CT slice | Field of view 496x496 mm | 512x512 px | Slice 23/537
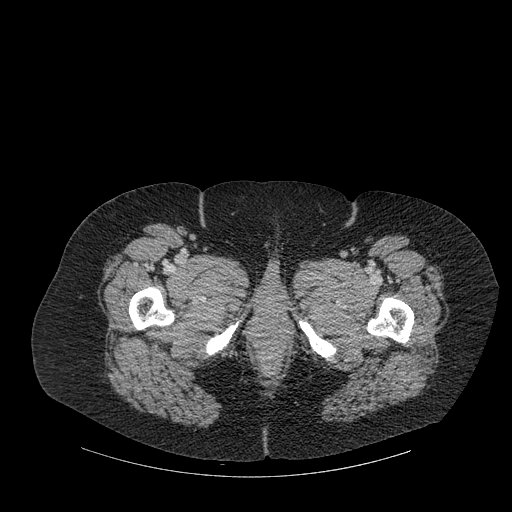 Segmented structures:
• bone: (129,287,174,329), (299,321,335,358), (367,298,413,342), (206,322,238,354)